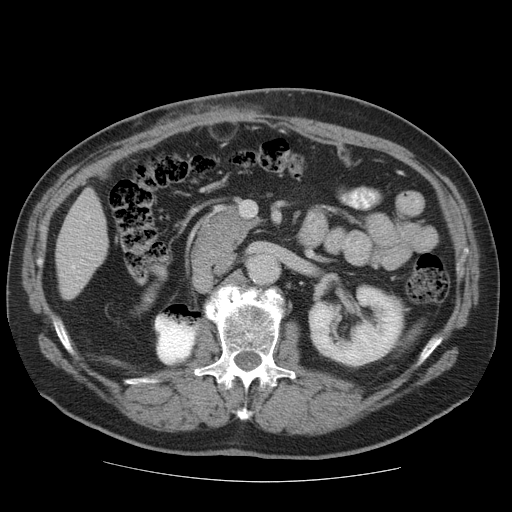

Image size 512x512. Liver. Computed tomography.
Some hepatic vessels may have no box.
3 hepatic vessel regions are located at left=77, top=277, right=79, bottom=278; left=86, top=216, right=88, bottom=218; left=71, top=266, right=74, bottom=271.